FLAIR MR.
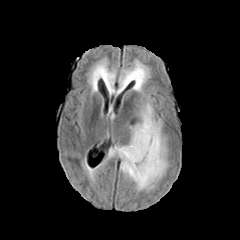
T1-weighted MR.
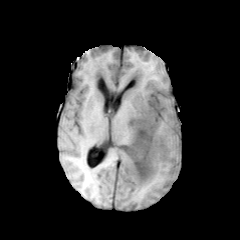
Post-contrast T1-weighted MRI.
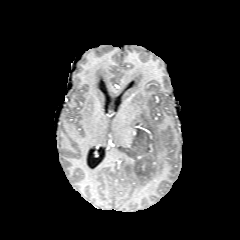
T2-weighted MR image.
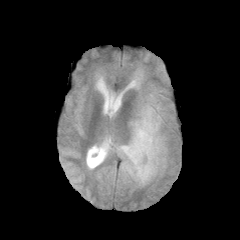
Head.
The non-enhancing tumor core appears at 122:106:155:185. 4 edema regions are located at 109:60:149:95, 111:94:167:190, 92:67:108:85, 132:136:147:151.